Head
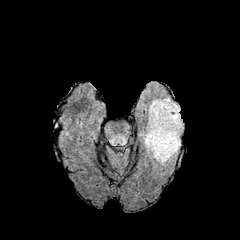
FLAIR magnetic resonance.
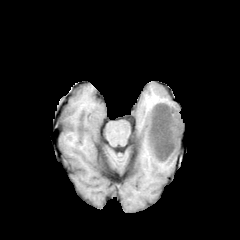
T1-weighted MRI of the same slice.
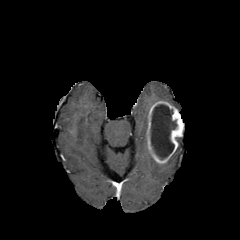
Post-contrast T1-weighted MR image of the same slice.
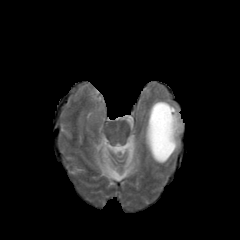
T2-weighted MR image of the same slice.
2 edema regions are bounded by bbox(147, 98, 179, 114); bbox(142, 121, 154, 161). The non-enhancing tumor core is at bbox(151, 104, 176, 158). The enhancing tumor appears at bbox(145, 101, 183, 163).